CT slice; Slice index 667

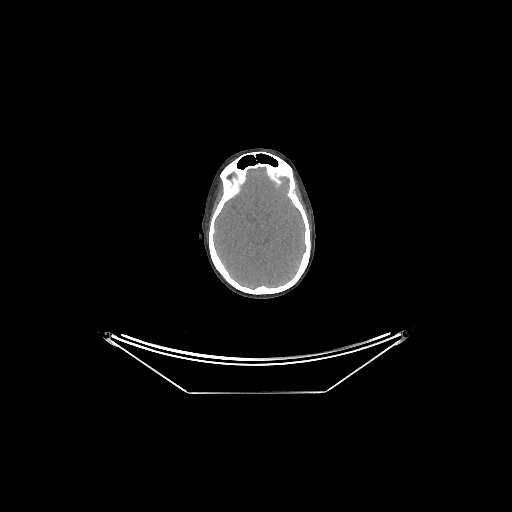

Brain: left=213, top=167, right=306, bottom=288.